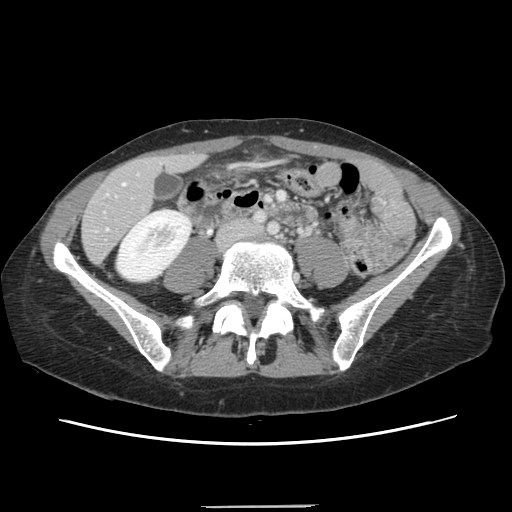 CT | Abdomen
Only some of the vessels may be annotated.
Hepatic vessel — box=[122, 183, 124, 185].